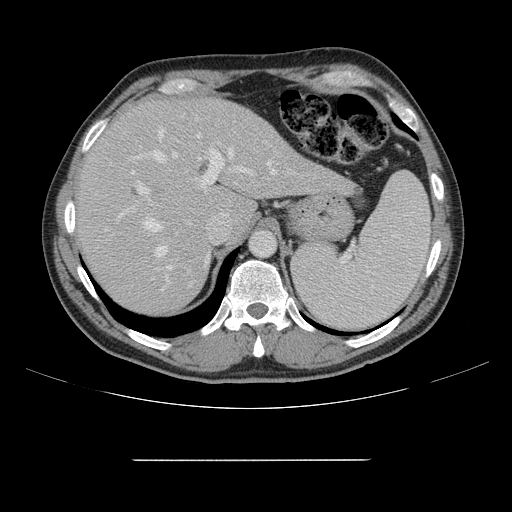 CT scan slice | 512x512 px
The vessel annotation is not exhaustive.
<segmentation partial="true">
  <hepatic_vessel shown="15" total="16">200, 148, 223, 191; 144, 219, 159, 231; 167, 265, 171, 269; 138, 184, 149, 194; 198, 157, 201, 159; 229, 148, 233, 156; 166, 278, 168, 285; 154, 246, 165, 256; 271, 169, 276, 173; 197, 133, 201, 137; 229, 167, 253, 174; 267, 160, 271, 165; 118, 208, 134, 217; 132, 170, 133, 172; 163, 286, 165, 288</hepatic_vessel>
</segmentation>